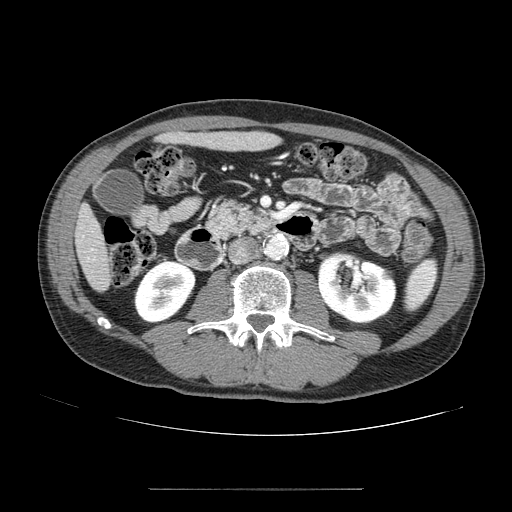

Abdomen | Computed tomography
Pancreas at [x1=207, y1=200, x2=274, y2=239].